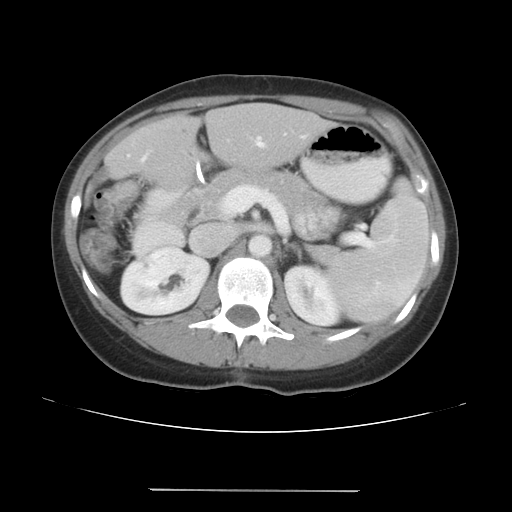

CT scan slice | Image size 512x512
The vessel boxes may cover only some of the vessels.
liver tumor: <box>85,165,107,203</box> | hepatic vessel: <box>256,139,263,145</box>